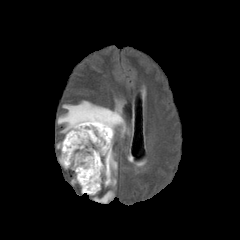
FLAIR MRI.
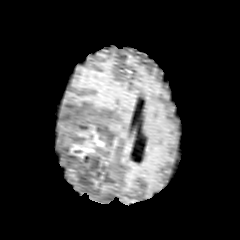
T1-weighted magnetic resonance.
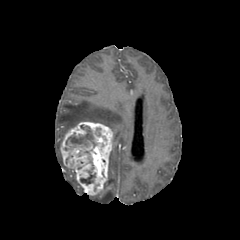
Post-contrast T1-weighted magnetic resonance.
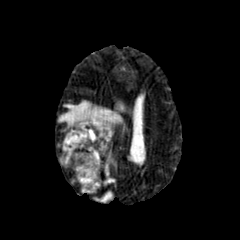
Same slice, T2-weighted magnetic resonance.
Image size 240x240
Enhancing tumor = bbox=[58, 120, 114, 195].
Edema = bbox=[58, 101, 126, 136]; bbox=[105, 151, 117, 186]; bbox=[93, 191, 113, 203].
Non-enhancing tumor core = bbox=[70, 137, 83, 143]; bbox=[80, 175, 93, 183].